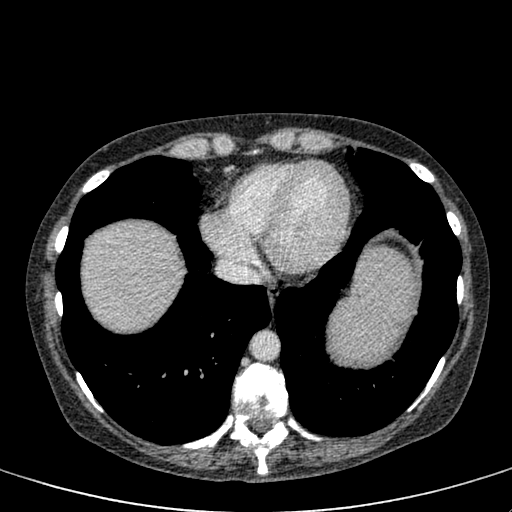

Computed tomography, Image size 512x512
liver: [82,223,181,329]